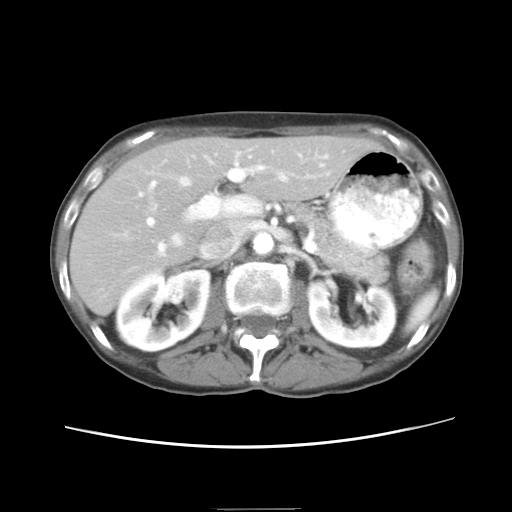
Computed tomography, Abdomen

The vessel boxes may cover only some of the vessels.
Hepatic vessel — {"x1": 279, "y1": 173, "x2": 285, "y2": 179}, {"x1": 154, "y1": 205, "x2": 155, "y2": 207}, {"x1": 243, "y1": 165, "x2": 262, "y2": 172}, {"x1": 234, "y1": 160, "x2": 237, "y2": 163}, {"x1": 158, "y1": 242, "x2": 164, "y2": 254}, {"x1": 147, "y1": 218, "x2": 153, "y2": 224}, {"x1": 249, "y1": 155, "x2": 250, "y2": 157}, {"x1": 235, "y1": 152, "x2": 238, "y2": 157}, {"x1": 180, "y1": 177, "x2": 188, "y2": 184}, {"x1": 172, "y1": 234, "x2": 180, "y2": 244}.